512x512 px | CT slice | Field of view 408 mm wide, 0.80 mm slice spacing | Abdomen

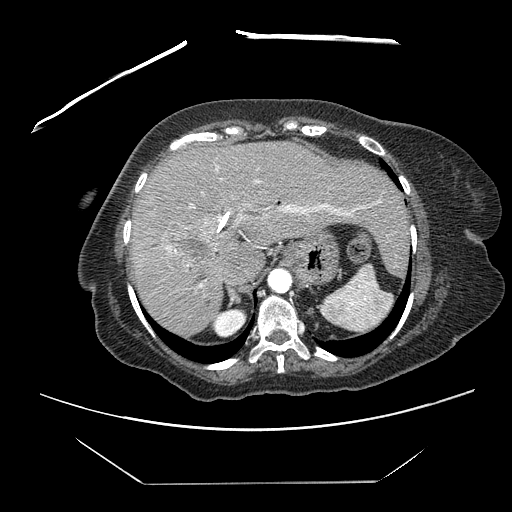

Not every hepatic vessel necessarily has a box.
The liver tumor is bounded by region(165, 223, 221, 269). 3 hepatic vessel regions are bounded by region(200, 284, 202, 286); region(237, 215, 242, 221); region(279, 204, 364, 215).